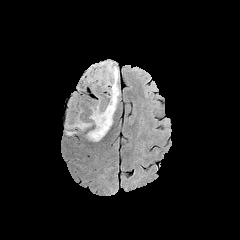
FLAIR magnetic resonance.
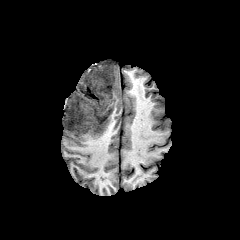
Same slice, T1-weighted magnetic resonance.
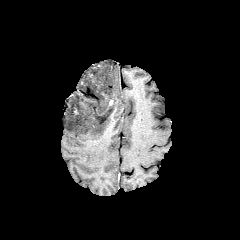
Post-contrast T1-weighted MR image.
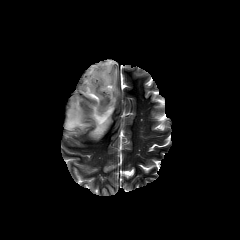
T2-weighted magnetic resonance.
Brain
Edema = [66,60,120,141].
Non-enhancing tumor core = [96,70,109,80], [95,111,109,123].